CT, Field of view 372 mm wide, 3.00 mm slice spacing, Abdomen
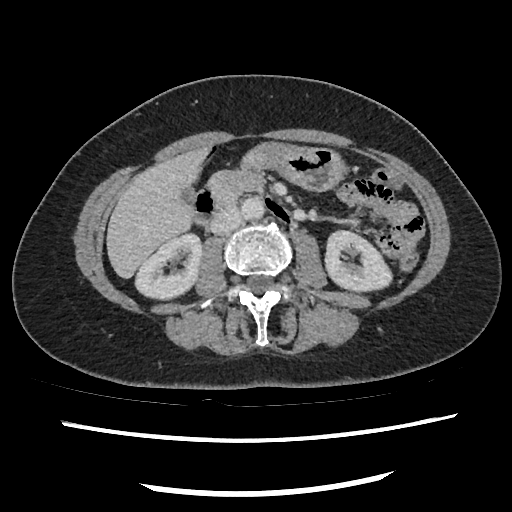
<segmentation>
  <pancreas>x1=211 y1=170 x2=263 y2=208</pancreas>
</segmentation>